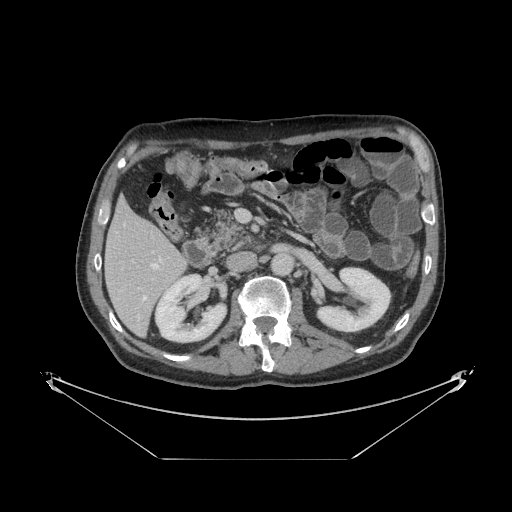
Abdomen | CT scan slice
Pancreas — (205, 209, 247, 254).